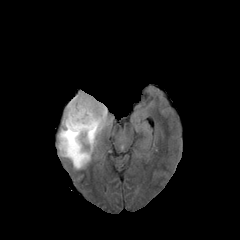
FLAIR MR image.
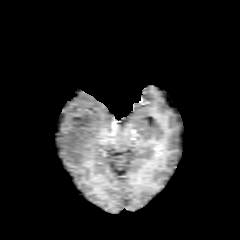
T1-weighted MR.
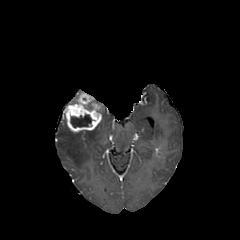
Post-contrast T1-weighted MR image of the same slice.
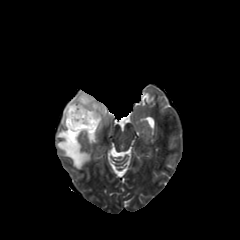
T2-weighted MR image.
{
  "edema": [
    "l=58, t=106, r=110, b=169"
  ],
  "enhancing_tumor": [
    "l=62, t=91, r=104, b=133"
  ],
  "non-enhancing_tumor_core": [
    "l=70, t=114, r=91, b=127"
  ]
}